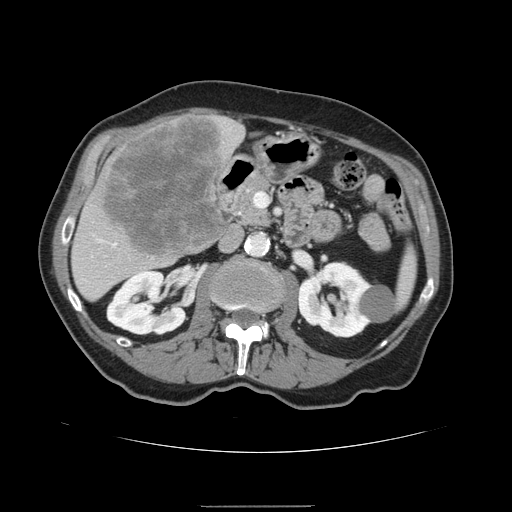 Computed tomography | Liver
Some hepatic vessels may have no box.
The hepatic vessel appears at {"x1": 114, "y1": 242, "x2": 115, "y2": 245}. The liver tumor lies within {"x1": 103, "y1": 118, "x2": 228, "y2": 257}.